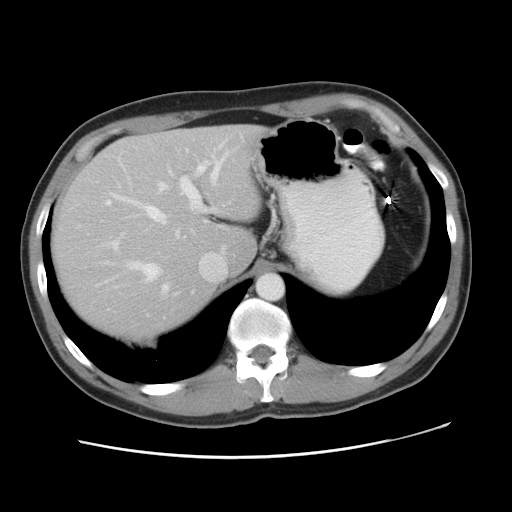

CT slice; 512x512 px; Abdomen

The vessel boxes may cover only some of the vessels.
14 hepatic vessel regions are bounded by <box>103,262,112,263</box>, <box>219,247,223,258</box>, <box>103,233,123,250</box>, <box>219,140,224,147</box>, <box>162,284,168,292</box>, <box>175,231,179,234</box>, <box>105,192,166,224</box>, <box>180,175,188,193</box>, <box>211,208,214,209</box>, <box>197,161,207,173</box>, <box>158,182,165,190</box>, <box>210,152,226,183</box>, <box>126,261,161,281</box>, <box>190,201,192,206</box>.